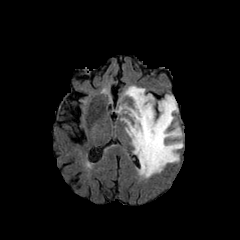
FLAIR MR image.
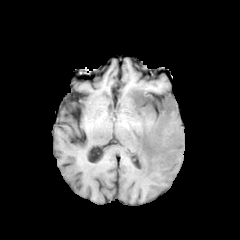
T1-weighted MR image of the same slice.
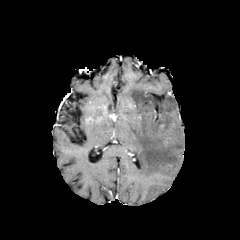
Same slice, post-contrast T1-weighted MRI.
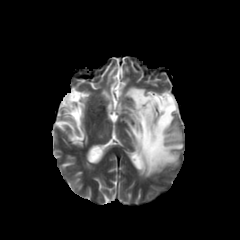
T2-weighted MR image.
The edema lies within (left=113, top=85, right=183, bottom=177).